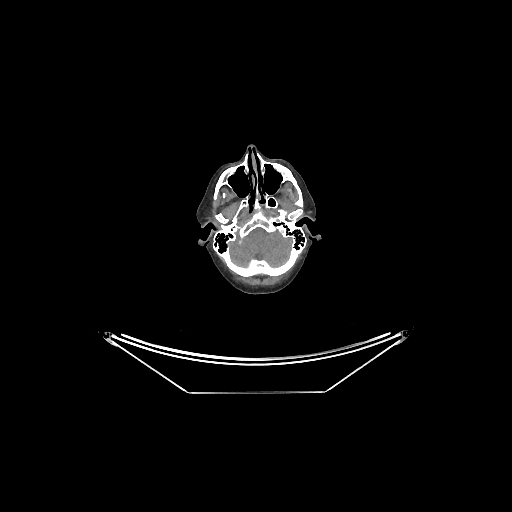 CT scan slice, Head
Brain: (left=226, top=227, right=293, bottom=268).